MRI | 36x48 px | Field of view 36x48 mm 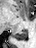 posterior_hippocampus:
  - box(13, 30, 27, 40)